CT slice. 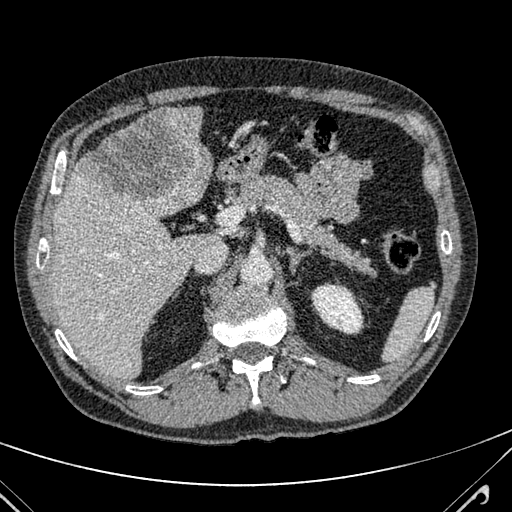 <segmentation>
  <liver>left=167, top=107, right=202, bottom=140; left=50, top=162, right=219, bottom=378</liver>
  <hepatic_lesion>left=77, top=109, right=210, bottom=204</hepatic_lesion>
</segmentation>